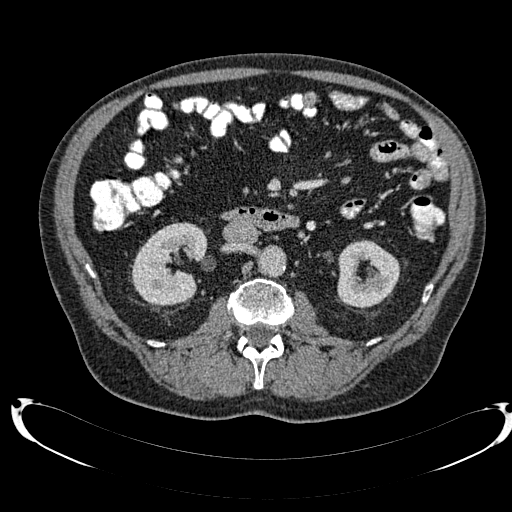 512x512 px. CT slice. Abdomen.
kidney:
  - {"x1": 337, "y1": 240, "x2": 399, "y2": 307}
  - {"x1": 132, "y1": 222, "x2": 206, "y2": 305}